Liver. CT image. Slice 372/565. Image width 335 mm. 512x512 px.
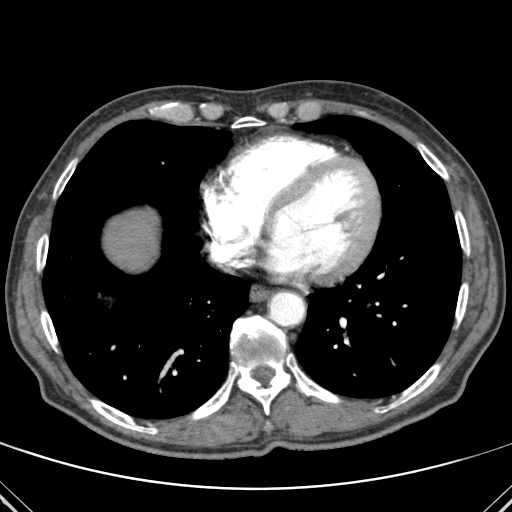

Segmented structures:
- lung: (43,120,249,418), (294,115,461,397)
- liver: (103,211,158,271)
- bone: (36,235,48,270), (53,160,75,197), (149,103,177,113), (40,311,57,350), (232,117,264,127), (191,315,340,419), (456,283,468,323), (400,364,440,403), (418,144,448,179), (90,400,157,434), (455,211,469,254)